FLAIR MR.
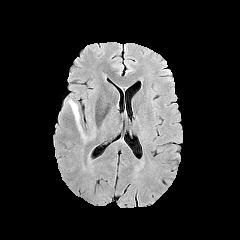
T1-weighted MR image.
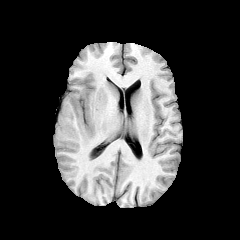
Post-contrast T1-weighted MR image.
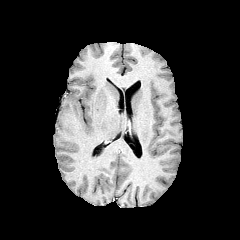
T2-weighted magnetic resonance.
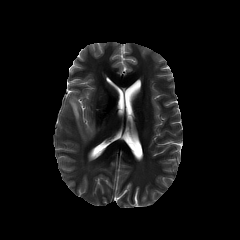
Brain
Edema: bounding box 66, 96, 95, 140.